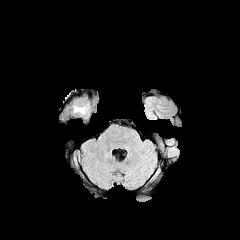
FLAIR magnetic resonance.
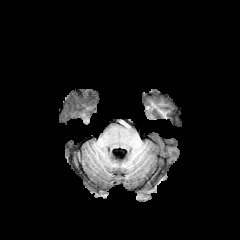
T1-weighted MR image.
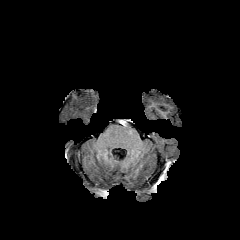
Post-contrast T1-weighted MR image.
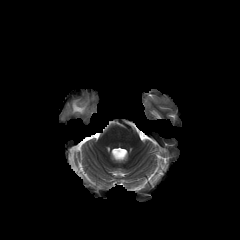
Same slice, T2-weighted magnetic resonance.
The edema lies within box(73, 104, 89, 115).